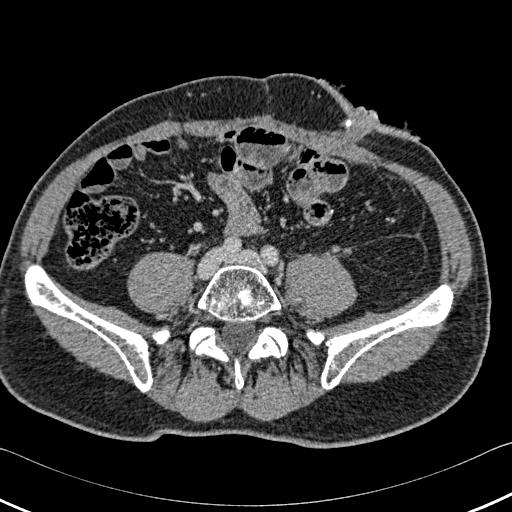 CT slice
bone: <bbox>147, 328, 170, 344</bbox>, <bbox>248, 327, 287, 358</bbox>, <bbox>307, 285, 452, 388</bbox>, <bbox>235, 359, 243, 389</bbox>, <bbox>25, 266, 152, 391</bbox>, <bbox>198, 265, 280, 320</bbox>, <bbox>190, 327, 228, 361</bbox>